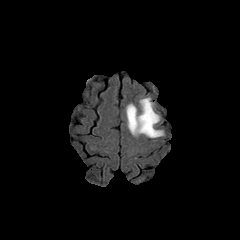
FLAIR magnetic resonance.
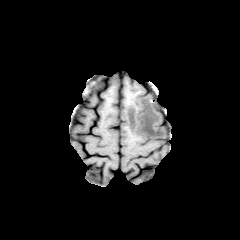
T1-weighted magnetic resonance of the same slice.
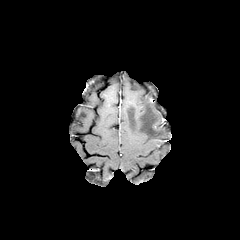
Same slice, post-contrast T1-weighted MR image.
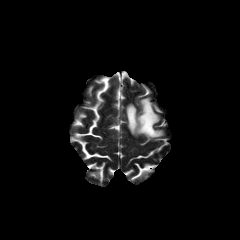
T2-weighted MR.
Edema: bounding box <bbox>126, 98, 164, 138</bbox>.